Brain
FLAIR magnetic resonance.
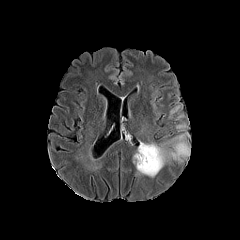
T1-weighted MR image.
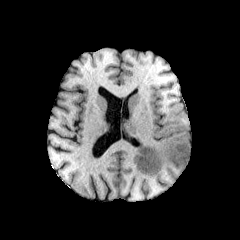
Post-contrast T1-weighted MRI.
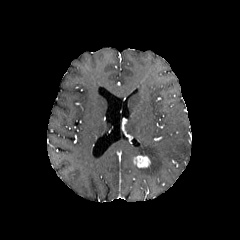
T2-weighted magnetic resonance.
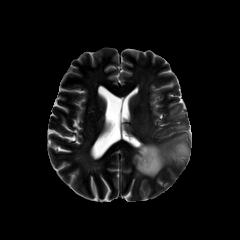
Findings:
• edema: bbox(134, 134, 190, 176)
• enhancing tumor: bbox(133, 156, 149, 167)